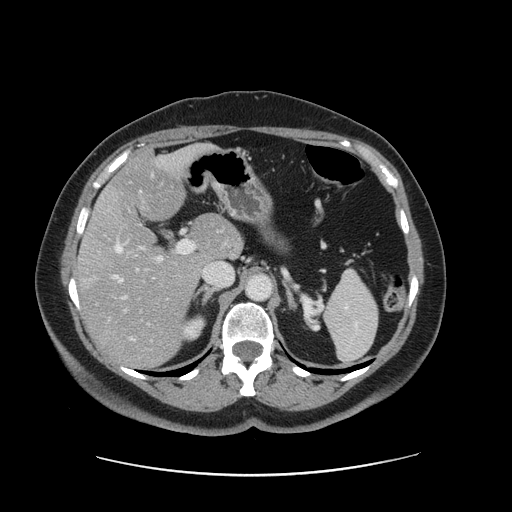

Computed tomography

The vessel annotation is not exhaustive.
Hepatic vessel: (114,275,122,281), (116,242,122,251), (130,337,134,340), (122,296,126,298), (137,269,138,270), (157,256,162,260), (140,246,143,248).